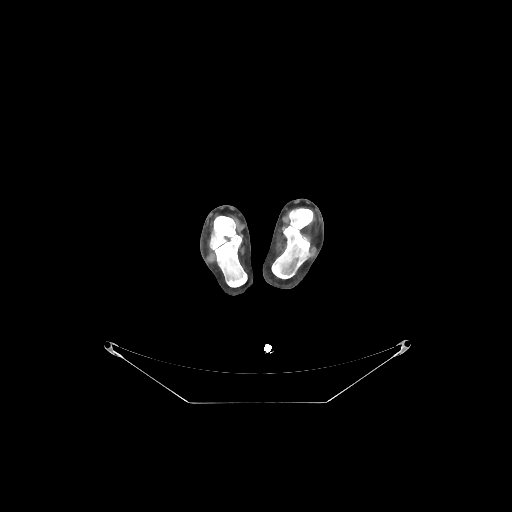

CT slice
<segmentation>
  <bone>[210,216,247,287], [272,208,312,278]</bone>
</segmentation>